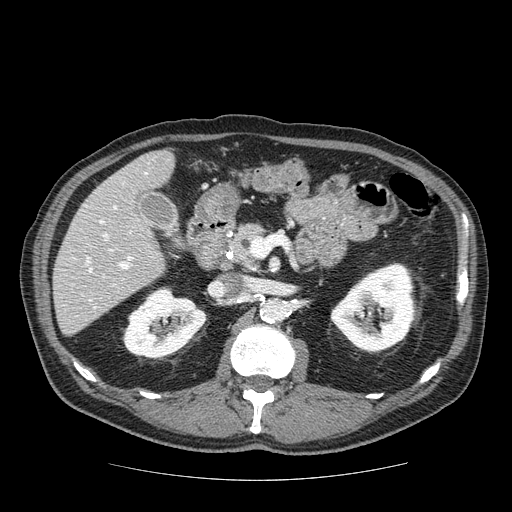
Abdomen; CT image
The pancreas is at bbox(227, 221, 266, 268).